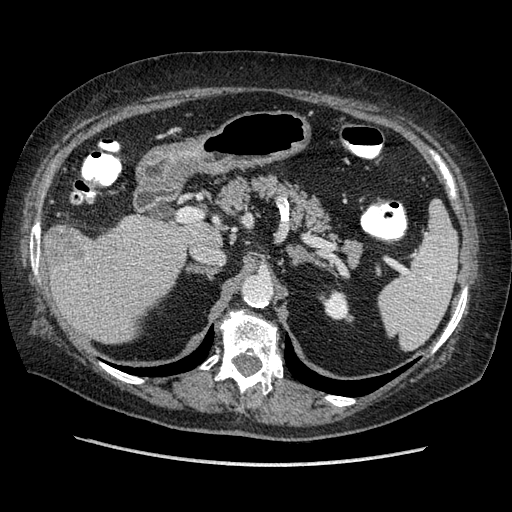

CT scan slice, Abdomen

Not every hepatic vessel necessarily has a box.
The liver tumor is located at box(44, 231, 91, 266).